Slice index 584; CT image; Thorax; Field of view 360 mm wide, 0.80 mm slice spacing; 512x512 px
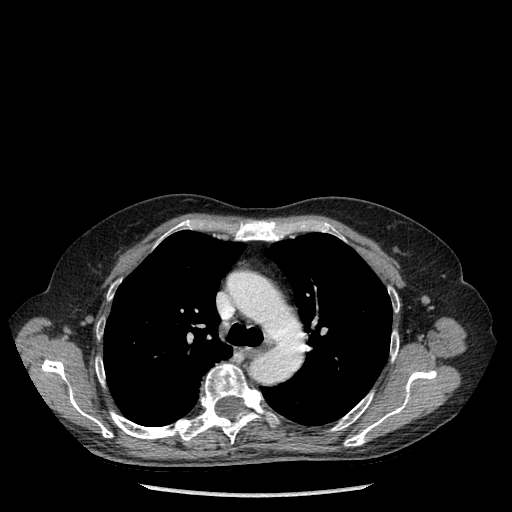

lung:
  - {"x1": 104, "y1": 230, "x2": 262, "y2": 426}
  - {"x1": 262, "y1": 233, "x2": 392, "y2": 425}
bone:
  - {"x1": 344, "y1": 370, "x2": 436, "y2": 446}
  - {"x1": 388, "y1": 286, "x2": 399, "y2": 312}
  - {"x1": 320, "y1": 223, "x2": 344, "y2": 240}
  - {"x1": 110, "y1": 364, "x2": 278, "y2": 443}
  - {"x1": 41, "y1": 359, "x2": 112, "y2": 437}
  - {"x1": 95, "y1": 357, "x2": 104, "y2": 385}
  - {"x1": 235, "y1": 220, "x2": 281, "y2": 240}
  - {"x1": 390, "y1": 331, "x2": 398, "y2": 361}
  - {"x1": 96, "y1": 320, "x2": 104, "y2": 338}
  - {"x1": 155, "y1": 220, "x2": 194, "y2": 246}
  - {"x1": 107, "y1": 284, "x2": 113, "y2": 300}
  - {"x1": 330, "y1": 392, "x2": 373, "y2": 431}